FLAIR MRI.
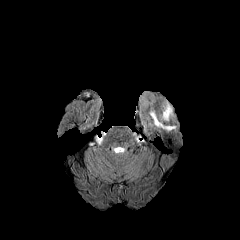
T1-weighted magnetic resonance.
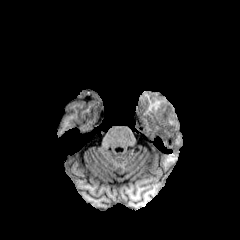
Post-contrast T1-weighted MR.
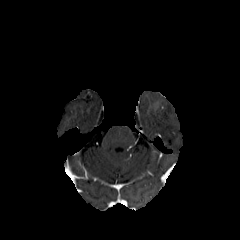
T2-weighted MRI.
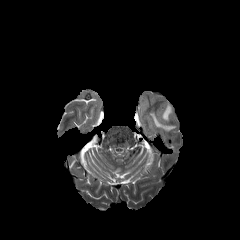
Brain. 240x240.
Edema at <box>148,110,176,130</box>, <box>162,106,173,121</box>.